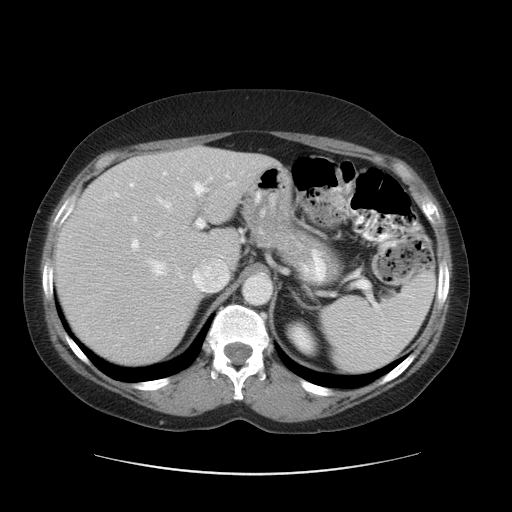
Image size 512x512. Computed tomography. <segmentation>
  <colon_tumor>317 169 355 215</colon_tumor>
</segmentation>